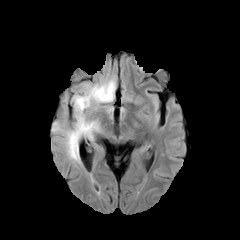
FLAIR MR.
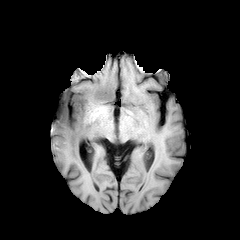
T1-weighted MR image.
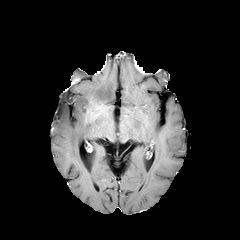
Post-contrast T1-weighted MR of the same slice.
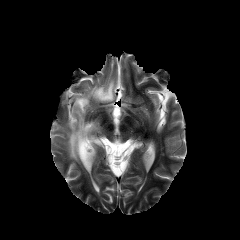
Same slice, T2-weighted magnetic resonance.
Head
Edema: bounding box x1=52 y1=76 x2=116 y2=167.